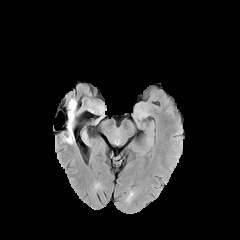
FLAIR MR.
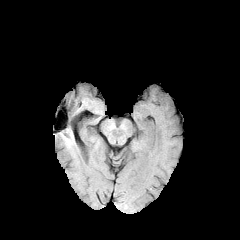
T1-weighted magnetic resonance of the same slice.
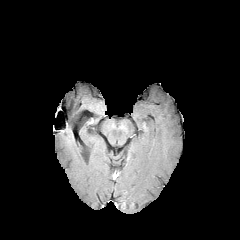
Post-contrast T1-weighted MR image.
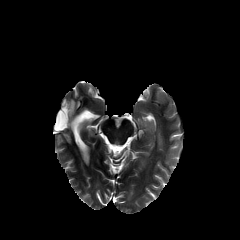
Same slice, T2-weighted MRI.
Edema at x1=67 y1=98 x2=78 y2=142.